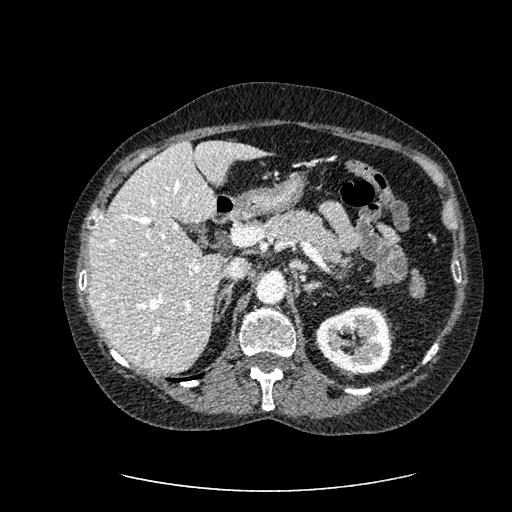
CT scan slice, Liver
kidney:
  - <bbox>317, 307, 390, 373</bbox>
liver:
  - <bbox>90, 141, 273, 373</bbox>